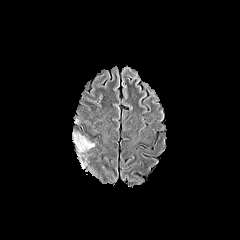
FLAIR MR image.
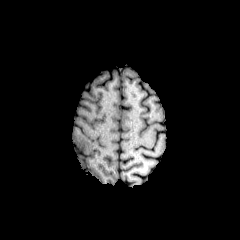
Same slice, T1-weighted MRI.
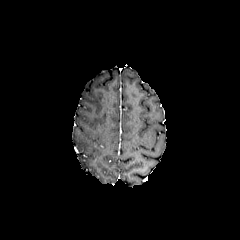
Same slice, post-contrast T1-weighted MRI.
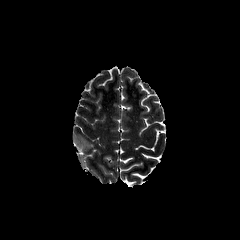
Same slice, T2-weighted MRI.
240x240, Head
The edema appears at bbox=[73, 133, 94, 152].